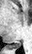 Magnetic resonance

The posterior hippocampus is located at region(7, 42, 20, 48).